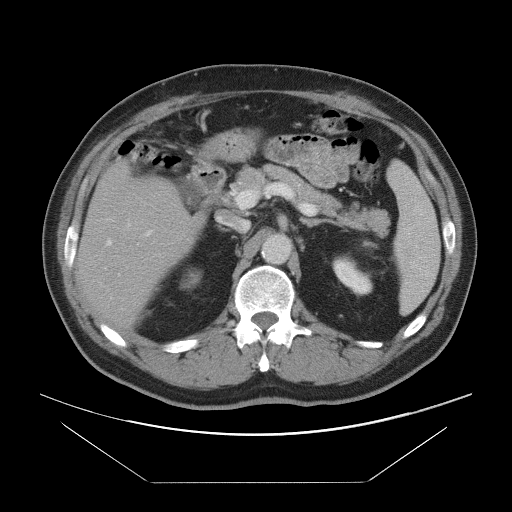 CT slice; Abdomen
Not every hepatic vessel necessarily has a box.
The hepatic vessel is at l=146, t=231, r=151, b=234.